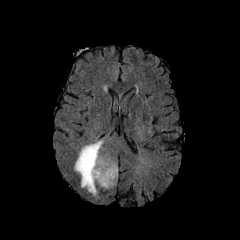
FLAIR magnetic resonance.
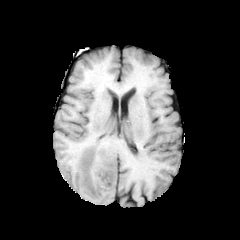
Same slice, T1-weighted magnetic resonance.
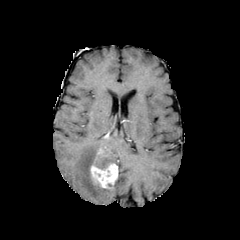
Same slice, post-contrast T1-weighted MR image.
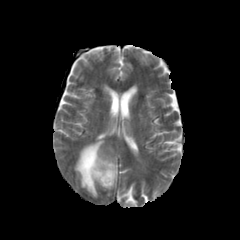
T2-weighted magnetic resonance.
Segmented structures:
* edema: l=74, t=139, r=110, b=196
* enhancing tumor: l=90, t=161, r=117, b=188